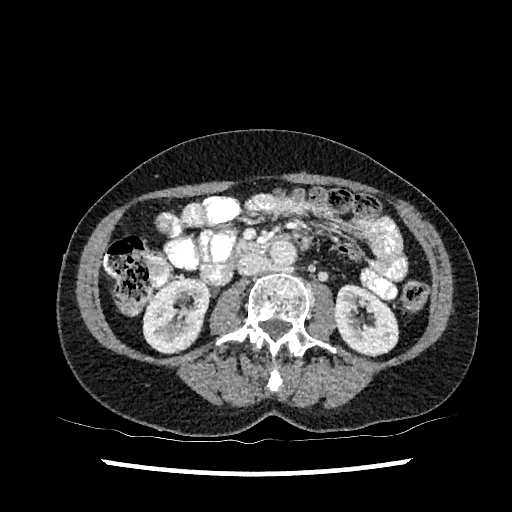

Abdomen. CT image. Kidney: bounding box box=[143, 279, 208, 352]; box=[335, 286, 397, 354].